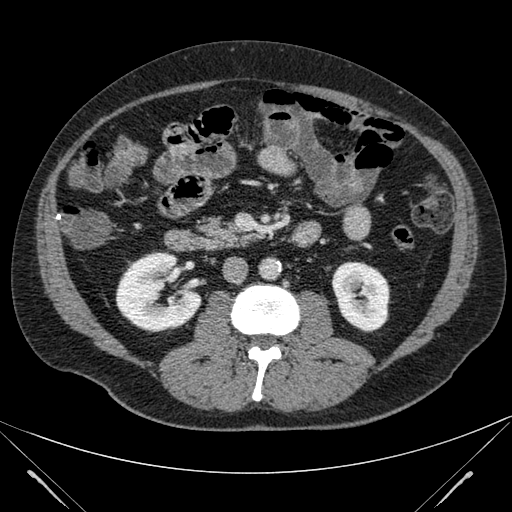
512x512; Abdomen; CT slice
{"kidney": ["117, 253, 200, 330", "333, 263, 388, 330"]}